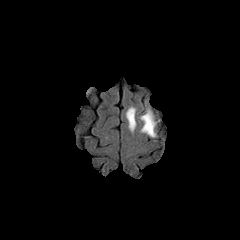
FLAIR MR image.
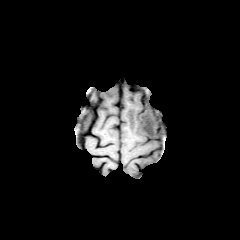
T1-weighted MR.
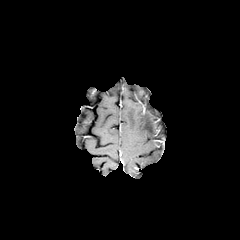
Post-contrast T1-weighted magnetic resonance of the same slice.
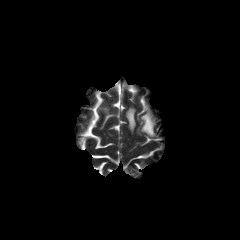
T2-weighted magnetic resonance.
Head
2 edema regions are bounded by <bbox>126, 107, 136, 131</bbox>, <bbox>140, 110, 155, 137</bbox>.